Brain | 240x240
FLAIR magnetic resonance.
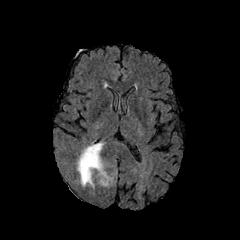
T1-weighted magnetic resonance.
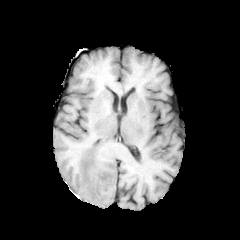
Post-contrast T1-weighted magnetic resonance.
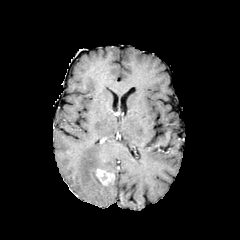
T2-weighted MR.
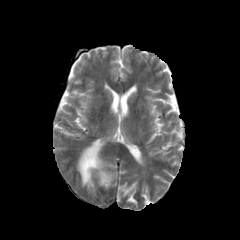
<segmentation>
  <enhancing_tumor>97, 168, 114, 185</enhancing_tumor>
  <edema>77, 143, 103, 187</edema>
</segmentation>